CT, Abdomen, Slice 65/86

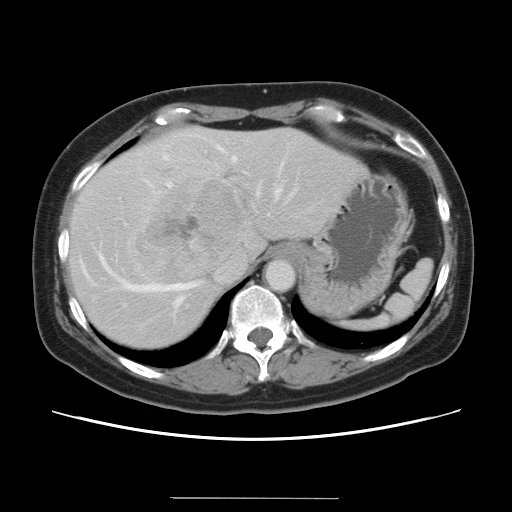
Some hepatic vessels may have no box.
Annotated regions:
• liver tumor: x1=134, y1=179, x2=245, y2=279
• hepatic vessel (most prominent 15 of 16): x1=274, y1=188, x2=280, y2=198; x1=232, y1=157, x2=235, y2=162; x1=256, y1=187, x2=259, y2=195; x1=167, y1=182, x2=171, y2=187; x1=81, y1=263, x2=94, y2=285; x1=119, y1=280, x2=196, y2=291; x1=124, y1=223, x2=125, y2=225; x1=217, y1=146, x2=223, y2=152; x1=289, y1=191, x2=294, y2=196; x1=163, y1=154, x2=167, y2=160; x1=280, y1=163, x2=282, y2=167; x1=173, y1=297, x2=183, y2=307; x1=174, y1=312, x2=174, y2=318; x1=127, y1=241, x2=129, y2=243; x1=96, y1=249, x2=110, y2=272